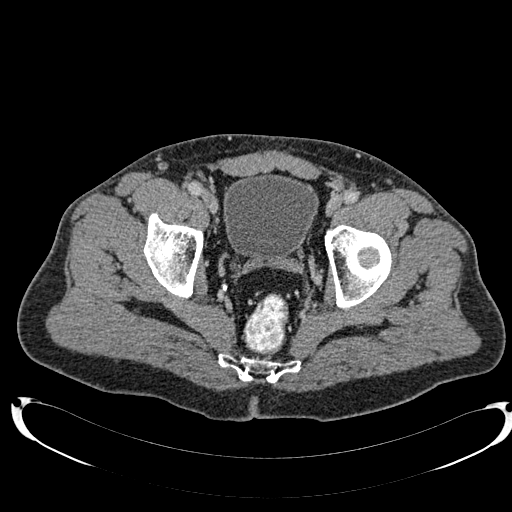
CT image

Annotated regions:
- urinary bladder: 223 173 318 266